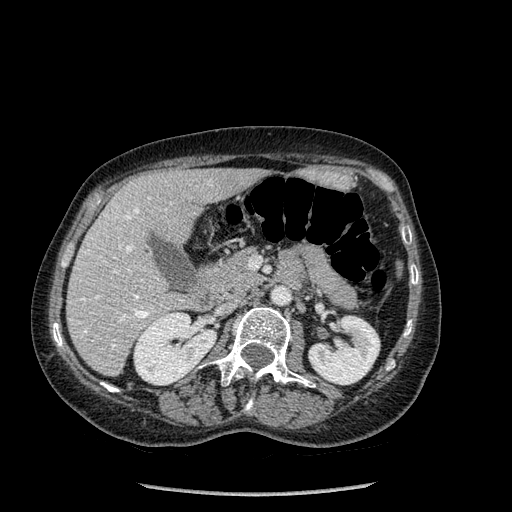

Abdomen. Image size 512x512. CT image. Liver — box=[66, 168, 266, 376].
Kidney — box=[196, 318, 206, 326]; box=[309, 316, 379, 384]; box=[134, 313, 215, 384].
Bone — box=[410, 264, 418, 284]; box=[245, 399, 253, 412]; box=[209, 307, 315, 387]; box=[401, 227, 411, 244]; box=[100, 382, 118, 392]; box=[53, 322, 62, 346]; box=[404, 320, 412, 336].